Computed tomography | 512x512 | Image width 382 mm | Abdomen
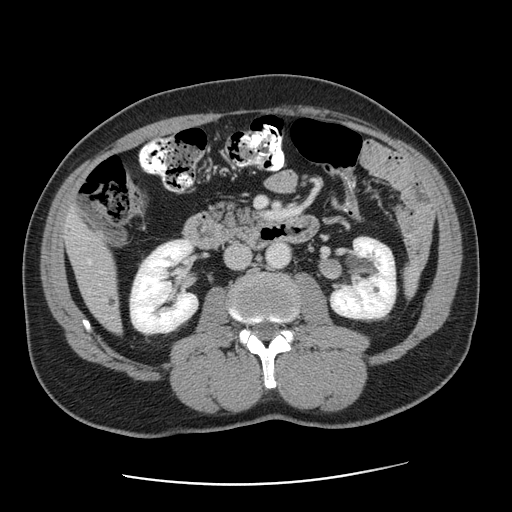 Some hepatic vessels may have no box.
The hepatic vessel lies within rect(89, 260, 90, 262). 2 liver tumor regions are located at rect(104, 294, 118, 310); rect(66, 226, 73, 234).